FLAIR magnetic resonance.
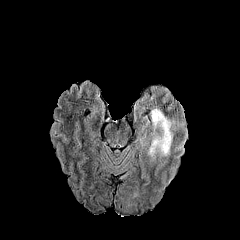
T1-weighted magnetic resonance.
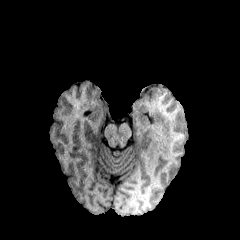
Post-contrast T1-weighted MR.
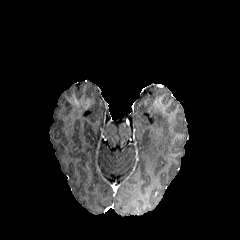
T2-weighted MRI.
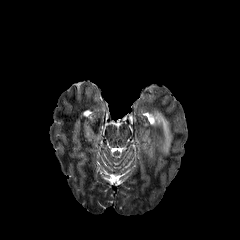
Image size 240x240 | Head
edema:
  - region(149, 109, 172, 161)